Liver. Slice 81 of 260. CT image.
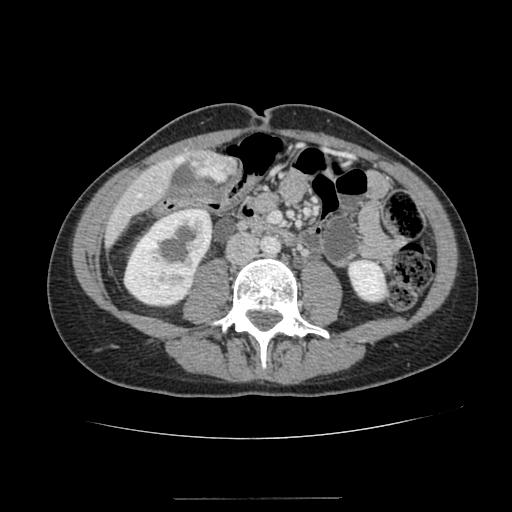 Kidney at x1=125, y1=209, x2=211, y2=304; x1=349, y1=261, x2=385, y2=300.
Liver at x1=105, y1=149, x2=235, y2=248.
Hepatic lesion at x1=205, y1=152, x2=228, y2=168.